CT. Abdomen.

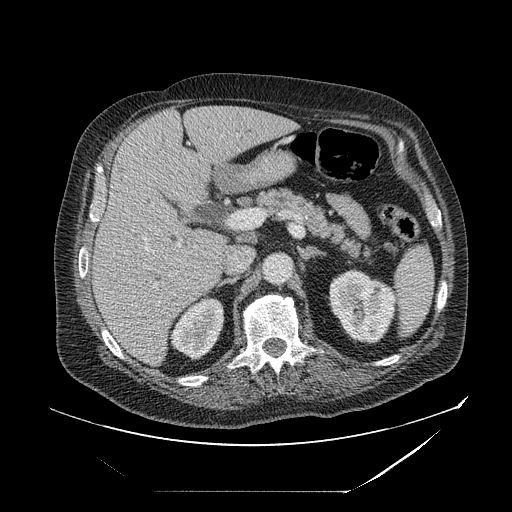 • pancreas: region(255, 188, 372, 261)